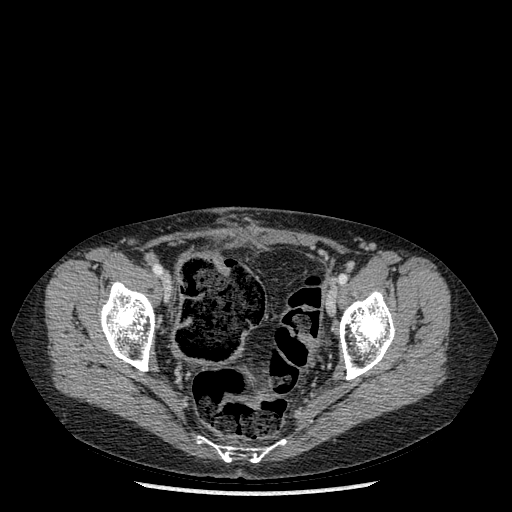 Computed tomography, 512x512 px

{
  "bone": [
    "339, 290, 395, 379",
    "196, 436, 286, 462",
    "99, 281, 154, 371"
  ]
}